Computed tomography, Field of view 436 mm wide, 2.50 mm slice spacing 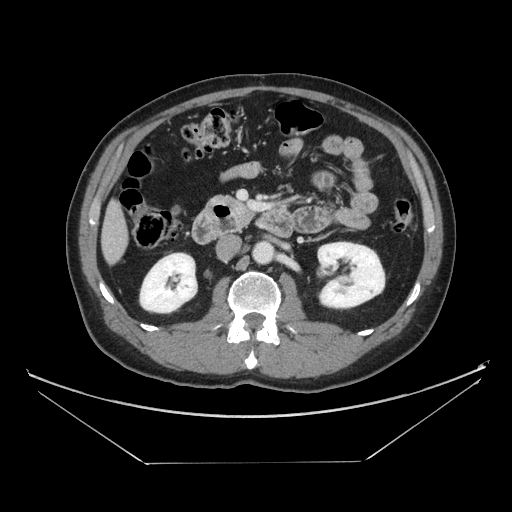 The pancreatic tumor appears at (232,201,244,217). The pancreas is located at (231,205,252,227).